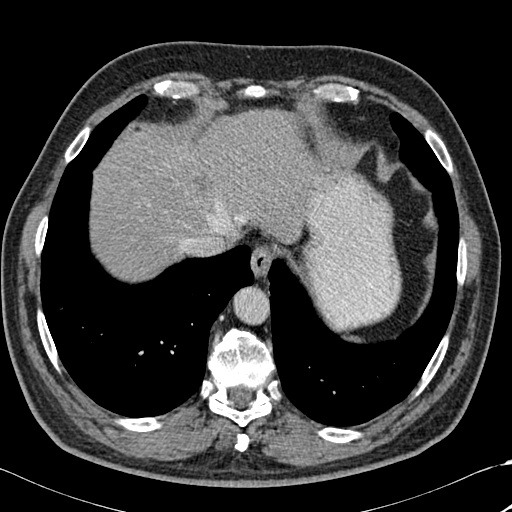 CT
<segmentation>
  <liver>[92, 110, 308, 279], [224, 237, 231, 248]</liver>
  <hepatic_lesion>[192, 171, 211, 193]</hepatic_lesion>
  <lung>[268, 112, 458, 426], [40, 94, 253, 417]</lung>
  <bone>[202, 329, 278, 426], [426, 130, 451, 171], [319, 428, 359, 442], [419, 337, 447, 391], [65, 128, 88, 161], [457, 241, 466, 282], [344, 87, 358, 99], [119, 418, 159, 431], [38, 312, 57, 367], [35, 218, 47, 253], [250, 86, 261, 96], [235, 434, 248, 451], [154, 81, 182, 96]</bone>
</segmentation>